FLAIR MR image.
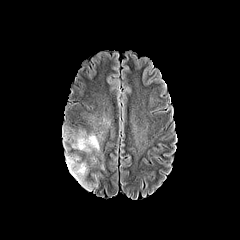
T1-weighted magnetic resonance.
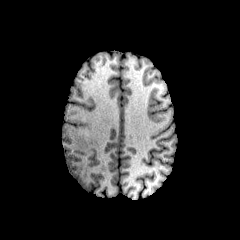
Post-contrast T1-weighted magnetic resonance.
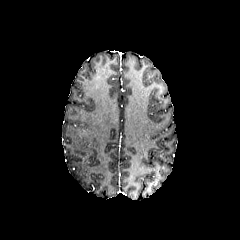
T2-weighted magnetic resonance.
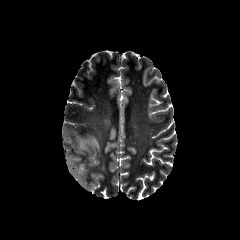
Annotated regions:
* edema: (65,155,88,188), (62,130,100,153)